CT slice. Abdomen. Image width 437 mm. 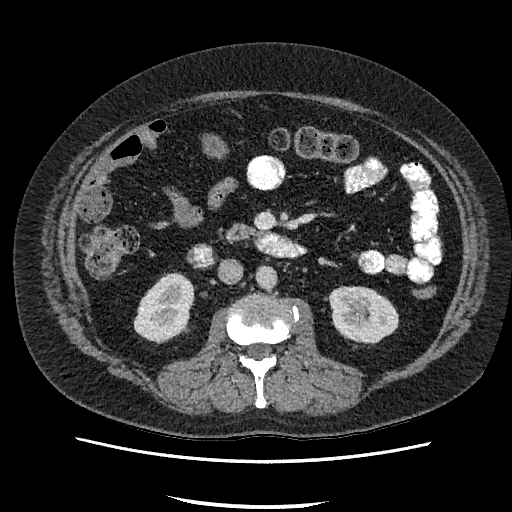

kidney:
  - <box>330,287,397,342</box>
  - <box>135,275,192,340</box>